FLAIR MRI.
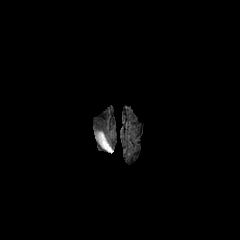
T1-weighted magnetic resonance.
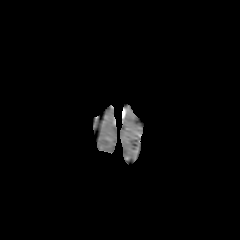
Post-contrast T1-weighted MR.
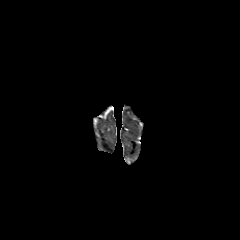
T2-weighted MR image.
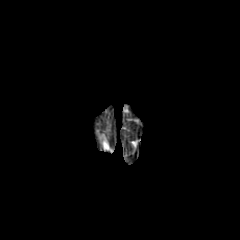
Brain
Edema: bounding box bbox=[99, 133, 112, 151].